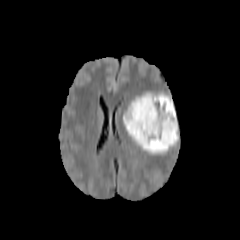
FLAIR MR image.
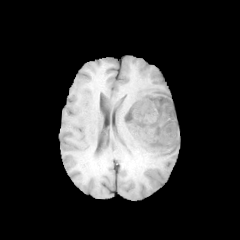
T1-weighted MR image.
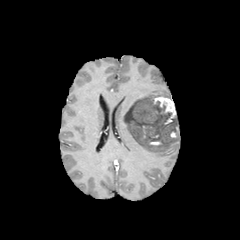
Post-contrast T1-weighted MR image.
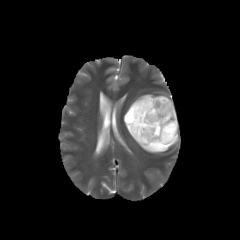
Same slice, T2-weighted magnetic resonance.
Head
Enhancing tumor — region(149, 140, 162, 145); region(169, 124, 179, 138); region(153, 95, 176, 125).
Edema — region(136, 140, 172, 154); region(124, 91, 155, 139).
Non-enhancing tumor core — region(125, 97, 177, 148).